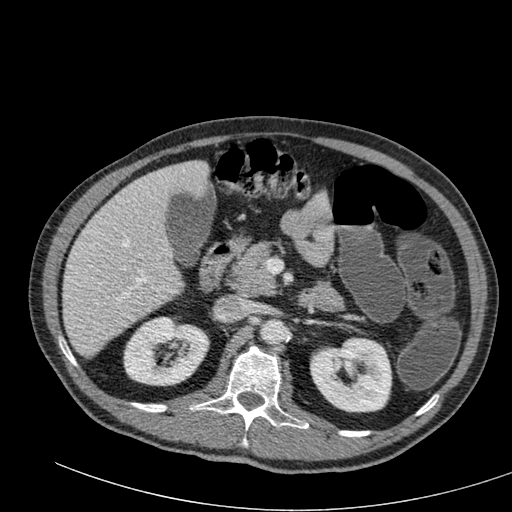
CT image. Abdomen.
* kidney: (x1=124, y1=317, x2=208, y2=385), (x1=311, y1=339, x2=391, y2=411)
* liver: (x1=63, y1=161, x2=208, y2=355)